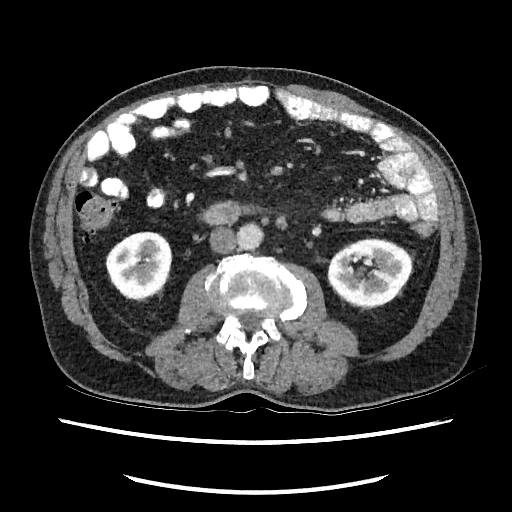 512x512; CT scan slice; Abdomen

{"kidney": ["<box>328,239,411,308</box>", "<box>106,232,171,300</box>"]}